Computed tomography, Lower abdomen, Image size 512x512

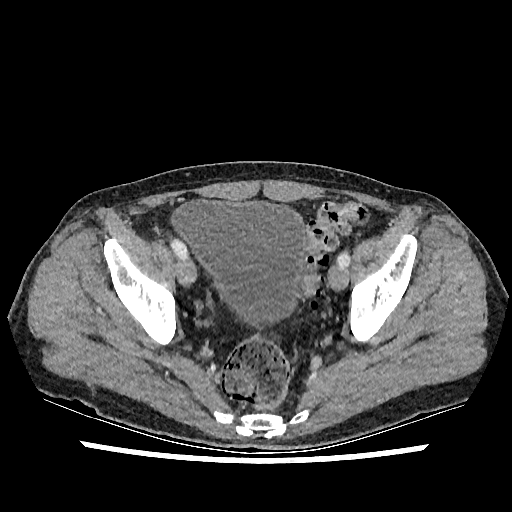 {
  "urinary_bladder": [
    "bbox=[177, 199, 310, 330]"
  ]
}